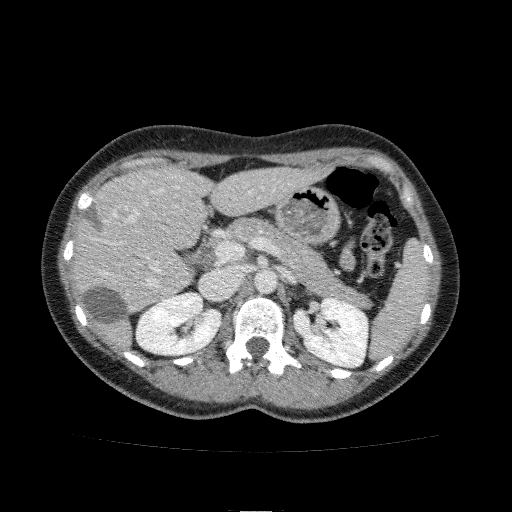 CT
Liver — 72 166 330 348.
Kidney — 136 293 220 354, 294 298 367 367.